CT image, Slice 261 of 689
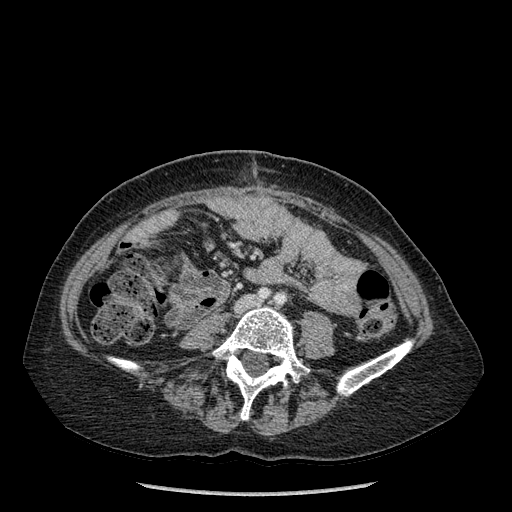
3 bone regions are located at 108:357:139:370, 337:340:413:395, 212:305:309:419.